FLAIR MRI.
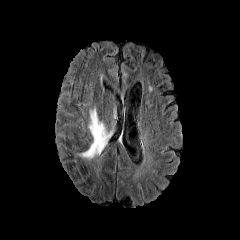
T1-weighted MR image.
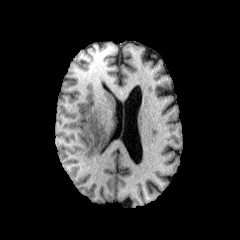
Post-contrast T1-weighted magnetic resonance.
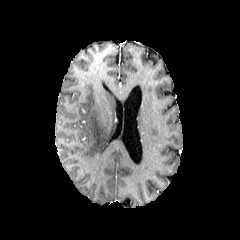
T2-weighted MR.
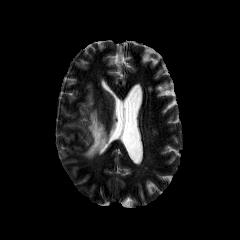
The edema lies within 83, 107, 114, 158.